FLAIR magnetic resonance.
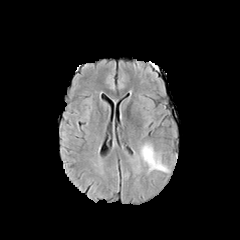
T1-weighted MR.
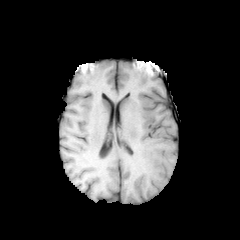
Post-contrast T1-weighted MR image.
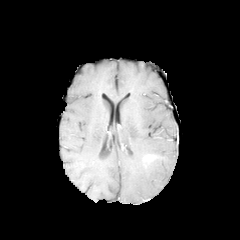
T2-weighted MR image.
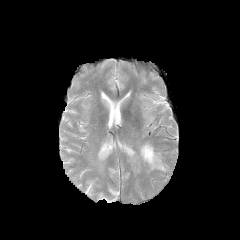
240x240, Brain
enhancing tumor: 144, 152, 160, 163 | edema: 131, 142, 170, 173